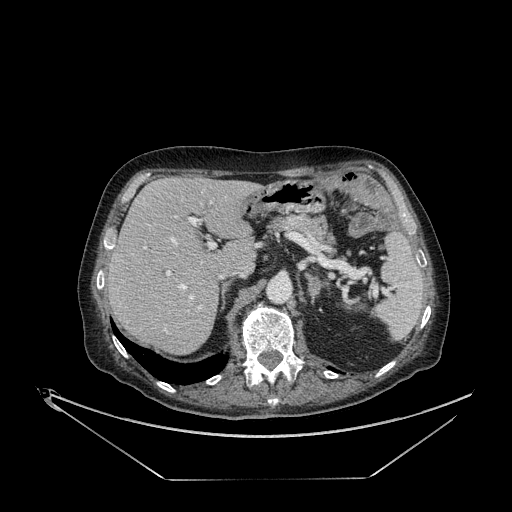 CT image; Image size 512x512
Liver: bounding box left=108, top=177, right=261, bottom=353.